CT

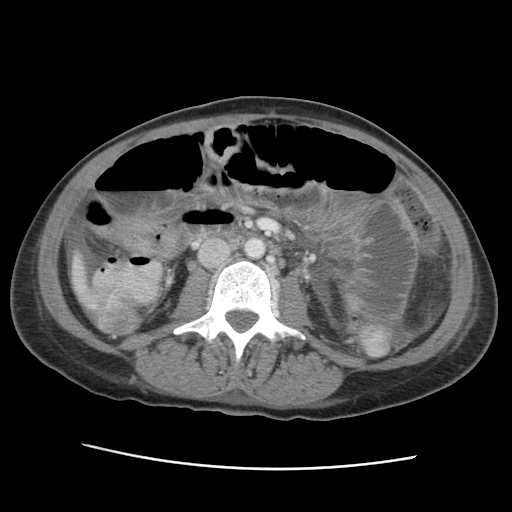

The liver is bounded by [72, 256, 89, 300].